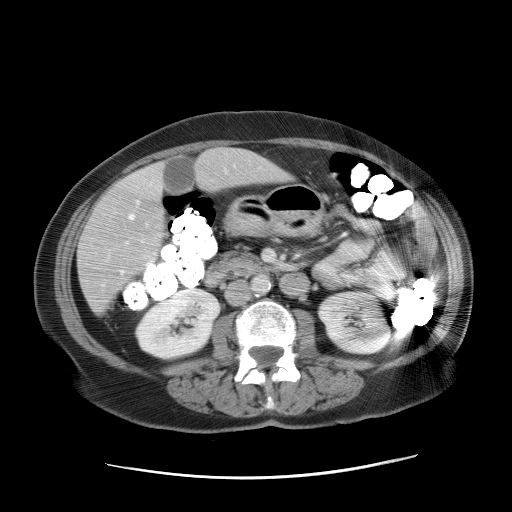

CT image; Abdomen
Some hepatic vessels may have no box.
hepatic vessel: {"x1": 137, "y1": 201, "x2": 139, "y2": 204}, {"x1": 129, "y1": 215, "x2": 133, "y2": 219}, {"x1": 121, "y1": 271, "x2": 123, "y2": 273}, {"x1": 142, "y1": 240, "x2": 143, "y2": 241}